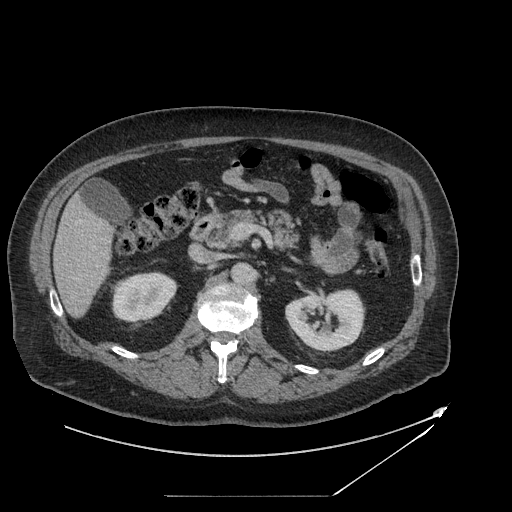

Computed tomography, 512x512 px

Pancreatic tumor — bbox(211, 241, 226, 249).
Pancreas — bbox(206, 210, 299, 250).